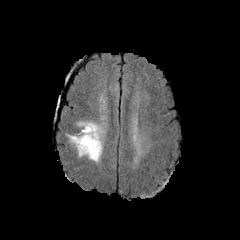
FLAIR MRI.
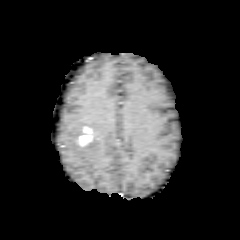
Same slice, T1-weighted magnetic resonance.
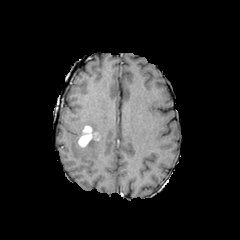
Post-contrast T1-weighted MRI of the same slice.
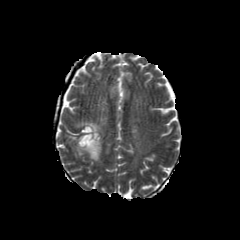
Same slice, T2-weighted MR image.
Image size 240x240 | Head
The enhancing tumor lies within left=78, top=125, right=99, bottom=148. 2 edema regions are located at left=78, top=122, right=100, bottom=133; left=68, top=130, right=102, bottom=161.